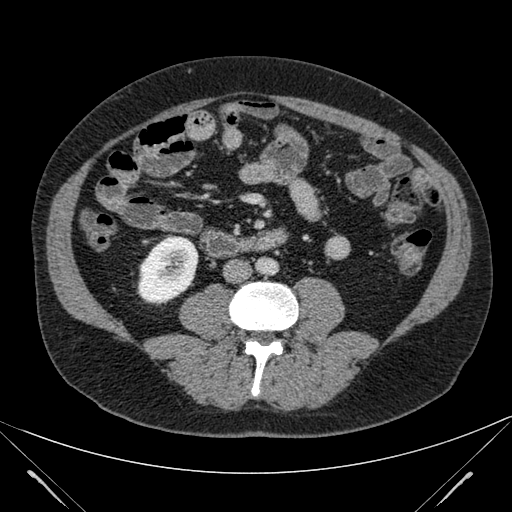
CT image, Abdomen, Image size 512x512
The kidney lies within (x1=139, y1=237, x2=197, y2=302).